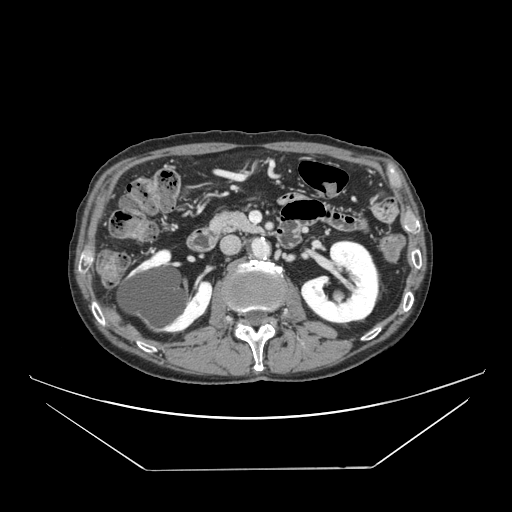
Computed tomography. Image size 512x512. The pancreas is located at rect(209, 208, 264, 235).